240x240 px.
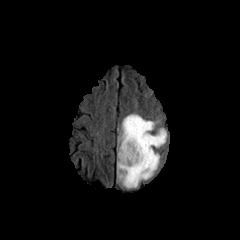
FLAIR MR image.
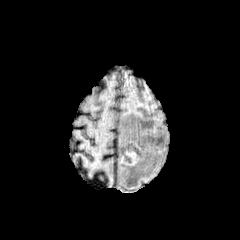
T1-weighted MRI.
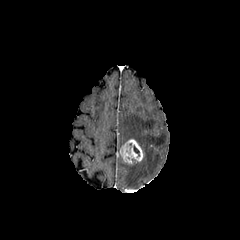
Same slice, post-contrast T1-weighted magnetic resonance.
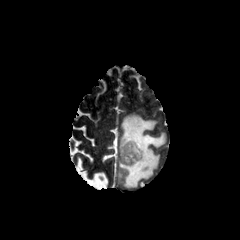
T2-weighted MRI.
Segmented structures:
• edema: (left=117, top=113, right=166, bottom=188)
• enhancing tumor: (left=118, top=139, right=144, bottom=164)